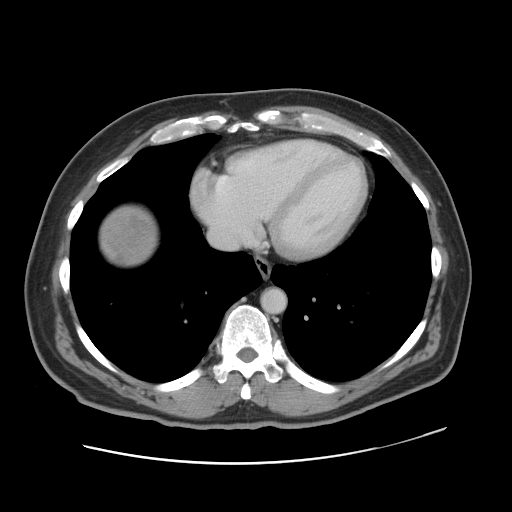 CT slice | 512x512 px | Liver
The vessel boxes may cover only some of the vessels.
The liver tumor is located at box(103, 208, 155, 265).